Brain; Image width 240 mm
FLAIR MR image.
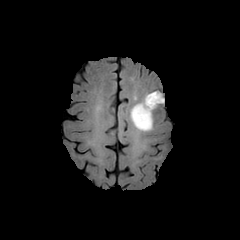
T1-weighted magnetic resonance.
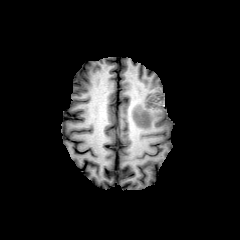
Post-contrast T1-weighted MR.
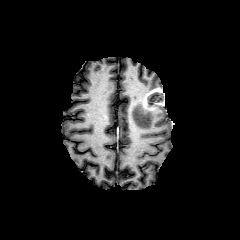
T2-weighted magnetic resonance.
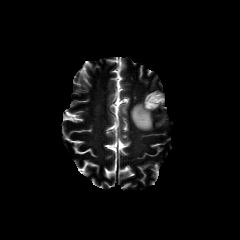
The edema is at 130,96,154,131. The non-enhancing tumor core appears at 148,91,163,105. The enhancing tumor appears at 143,88,164,110.